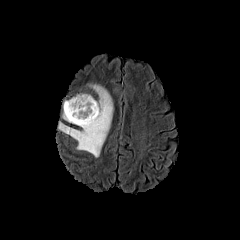
FLAIR magnetic resonance.
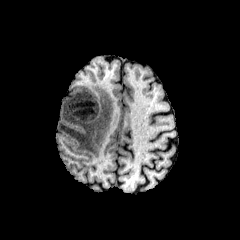
T1-weighted magnetic resonance of the same slice.
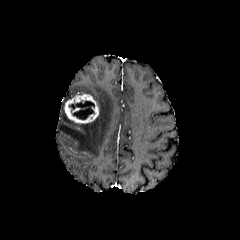
Post-contrast T1-weighted MR image.
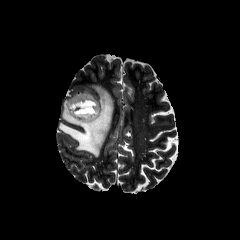
T2-weighted magnetic resonance.
The edema is bounded by 59:82:113:157. The enhancing tumor lies within 64:93:99:124. The non-enhancing tumor core is located at 68:100:94:119.